512x512; Slice 563/605; Chest; CT

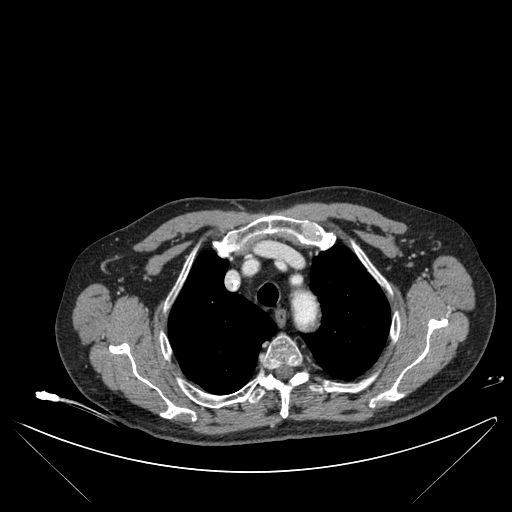
Bone — 177 371 308 417, 353 243 388 287, 370 318 447 407, 311 376 375 392, 109 343 196 420, 264 335 301 368, 160 332 171 358, 174 254 192 295, 213 215 335 257, 390 312 400 340.
Lung — 168 252 275 394, 257 284 277 305, 302 245 389 378.